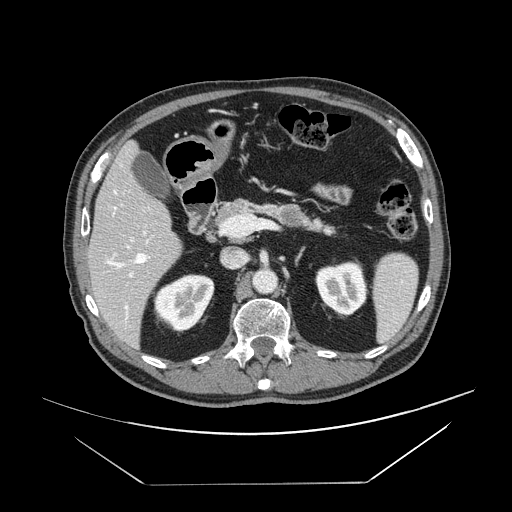

Computed tomography; Image size 512x512
Pancreatic tumor: bounding box [280,207,301,225].
Pancreas: bounding box [214,197,339,237].